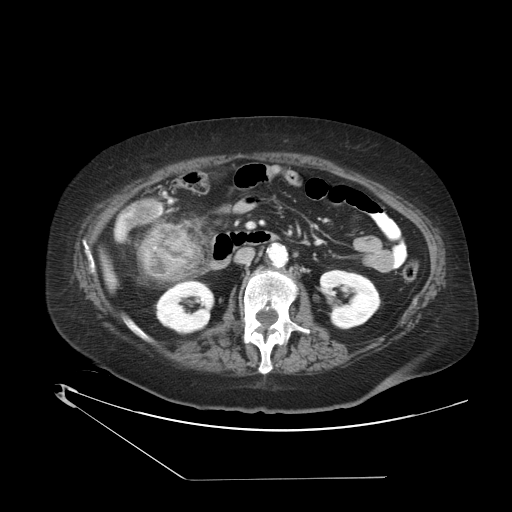

CT slice
Colon tumor — (133, 203, 156, 220), (138, 224, 199, 282).